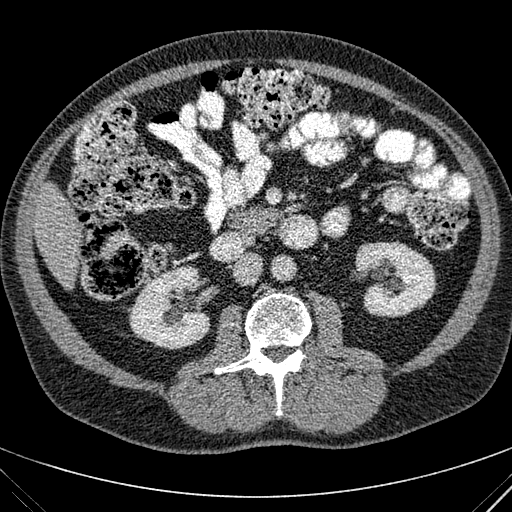
CT slice. Liver.
Liver at [x1=35, y1=182, x2=80, y2=289].
Kidney at [x1=130, y1=266, x2=212, y2=348], [x1=356, y1=242, x2=435, y2=316].